240x240 px. Slice 50 of 155. Brain.
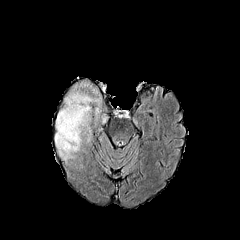
FLAIR MRI.
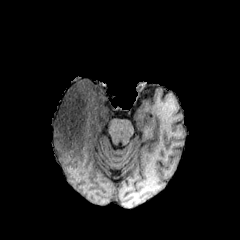
T1-weighted MR.
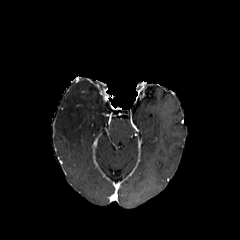
Same slice, post-contrast T1-weighted MRI.
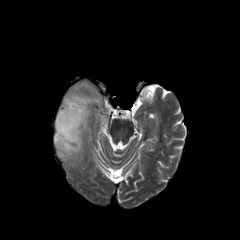
T2-weighted MR image.
edema: 54 81 108 160